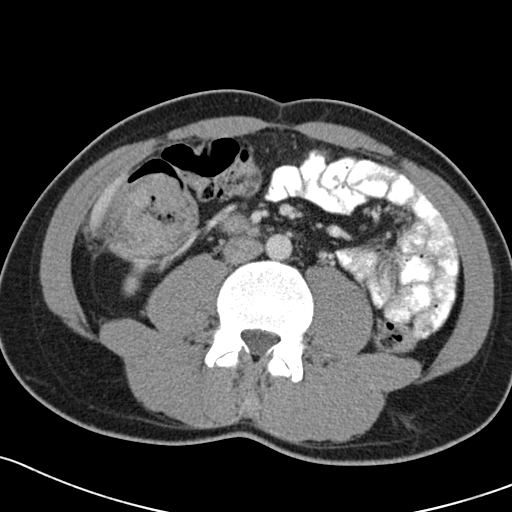

CT scan slice
Colon tumor = (x1=110, y1=174, x2=198, y2=259).